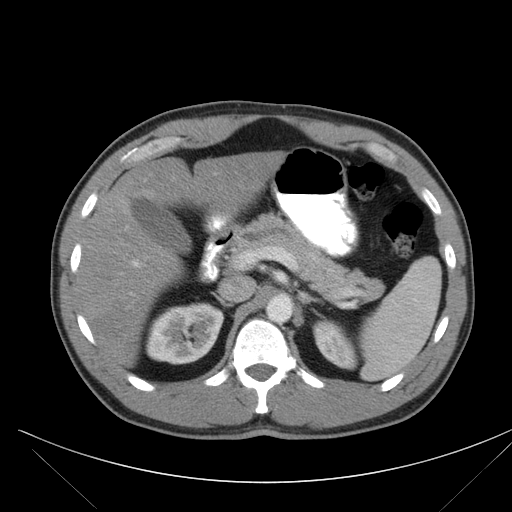
Abdomen; CT scan slice; 512x512

The pancreas appears at (223, 213, 382, 300).